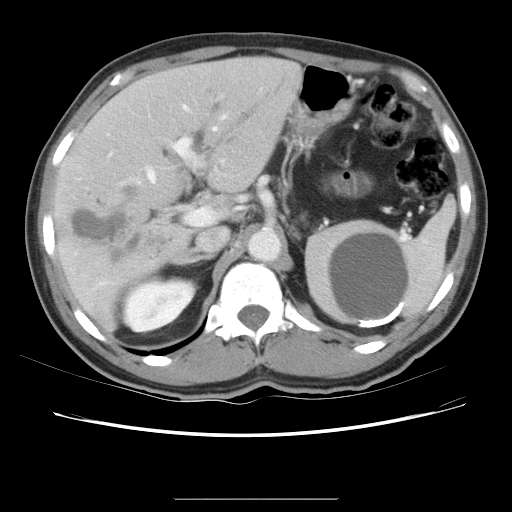

Liver; CT; 512x512
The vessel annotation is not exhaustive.
Liver tumor — (64,181,150,268).
Hepatic vessel — (219,114,226,118), (212,126,217,130), (219,158,223,162), (182,104,187,109), (219,94,223,97), (172,137,198,167), (116,178,141,185), (109,152,111,155), (147,168,155,181), (187,208,213,225).